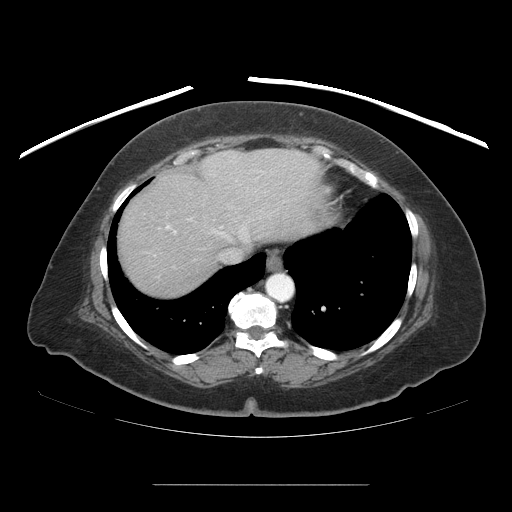 512x512 | CT

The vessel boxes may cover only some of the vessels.
6 hepatic vessel regions are bounded by [235, 178, 240, 185], [220, 249, 238, 261], [212, 226, 228, 237], [259, 216, 261, 218], [165, 224, 170, 229], [239, 224, 247, 241].